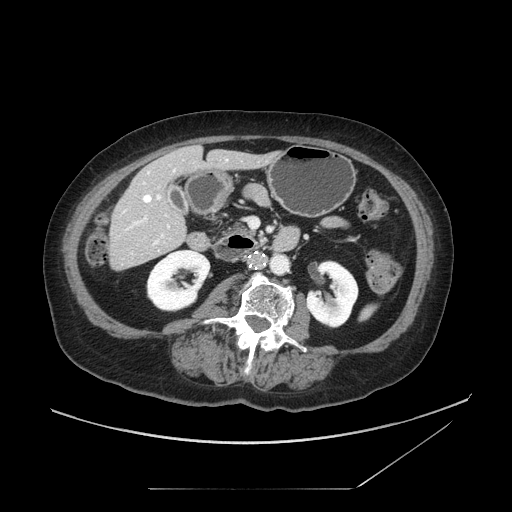
CT scan slice; Abdomen
The pancreas lies within box=[231, 225, 245, 232].